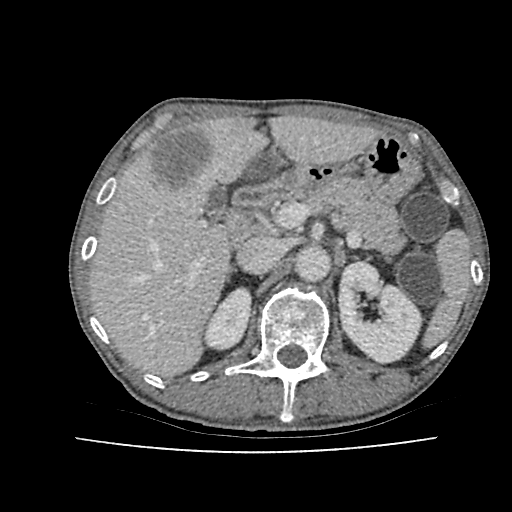 CT
Kidney — 339:262:420:361, 206:290:250:347.
Liver — 91:117:375:374.
Focal liver lesion — 148:130:212:189.